Head, Field of view 240x240 mm
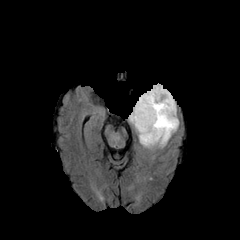
FLAIR MR image.
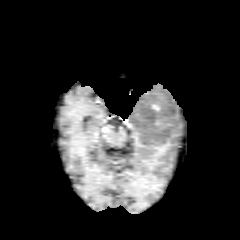
T1-weighted MRI.
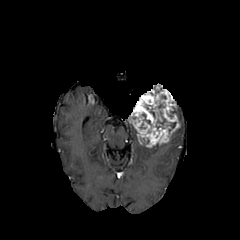
Post-contrast T1-weighted MRI.
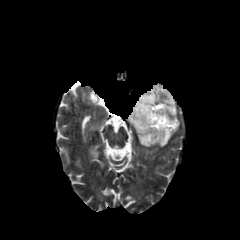
T2-weighted MR image of the same slice.
- edema: (left=138, top=128, right=178, bottom=150)
- non-enhancing tumor core: (left=150, top=101, right=175, bottom=131)
- enhancing tumor: (left=129, top=85, right=178, bottom=146)